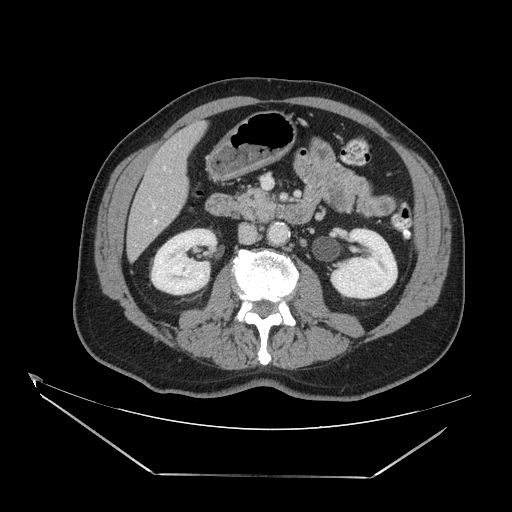
CT slice
Pancreas at 237,190,273,221.